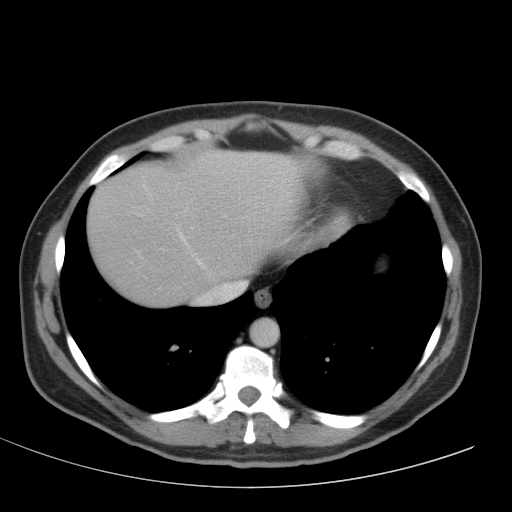

Image size 512x512. CT scan slice.

The liver appears at [88, 151, 309, 305].